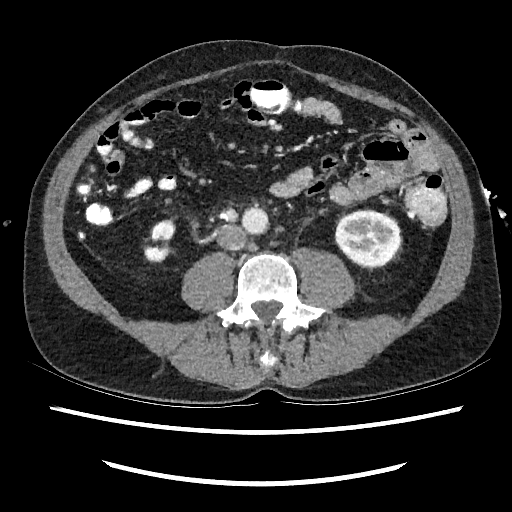

Abdomen; CT slice
3 kidney regions appear at rect(152, 222, 172, 238); rect(146, 248, 165, 259); rect(336, 211, 399, 265).